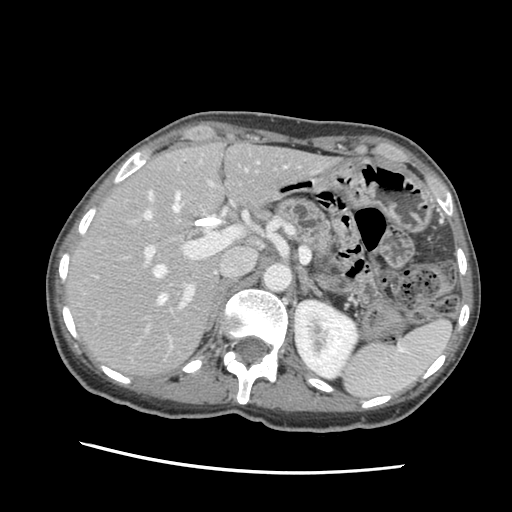 CT
• pancreas: left=276, top=198, right=331, bottom=256